Abdomen; Image size 512x512; CT scan slice 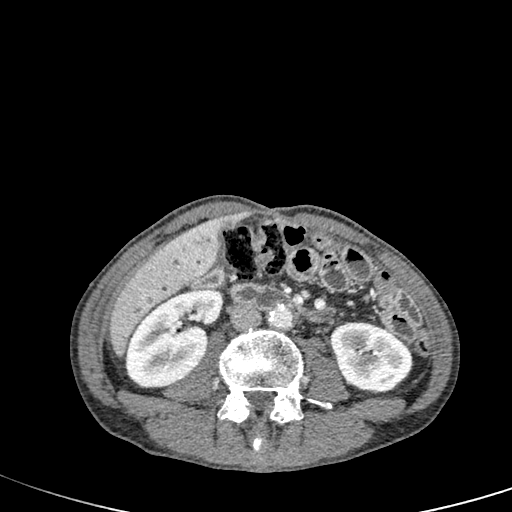

Liver = x1=110, y1=217, x2=223, y2=355.
Kidney = x1=331, y1=323, x2=411, y2=391; x1=126, y1=290, x2=222, y2=386.
Liver lesion = x1=222, y1=211, x2=250, y2=226.